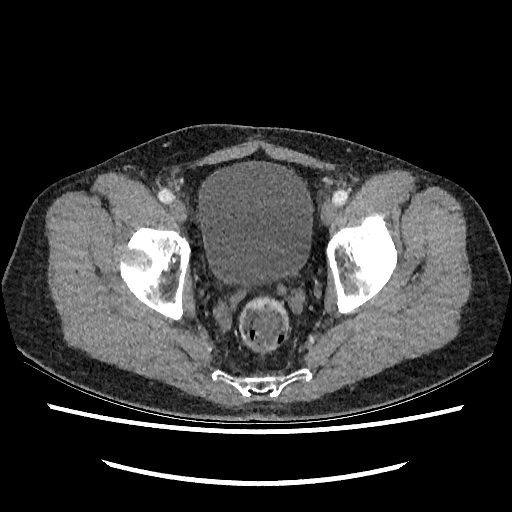
CT image

Segmented structures:
* urinary bladder: bbox(196, 160, 314, 291)